Abdomen | 512x512 px | CT scan slice

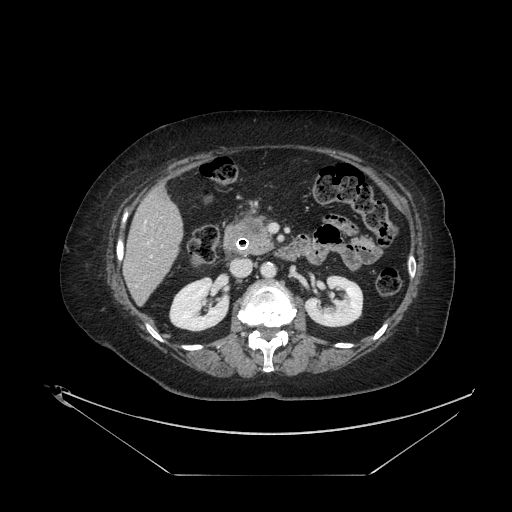 The pancreas is at l=226, t=216, r=274, b=256. The pancreatic tumor is bounded by l=244, t=218, r=262, b=235.